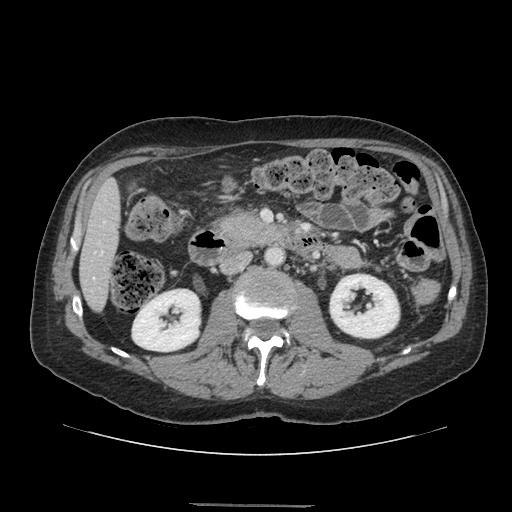
CT
pancreas:
  - x1=221 y1=213 x2=279 y2=244